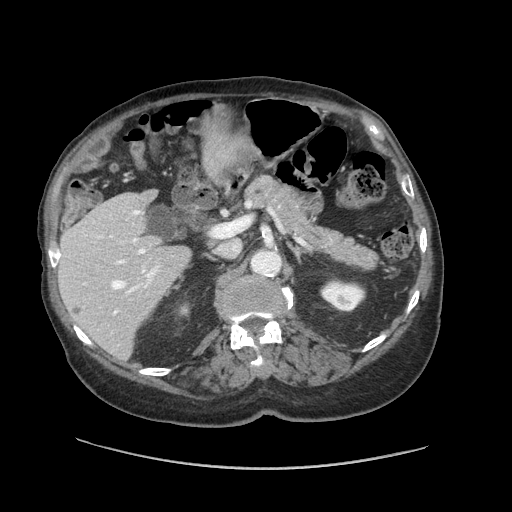
512x512. CT.

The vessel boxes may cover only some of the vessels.
The liver tumor is bounded by bbox(219, 151, 239, 177). 3 hepatic vessel regions are located at bbox(211, 224, 228, 237); bbox(111, 280, 125, 288); bbox(218, 241, 239, 252).